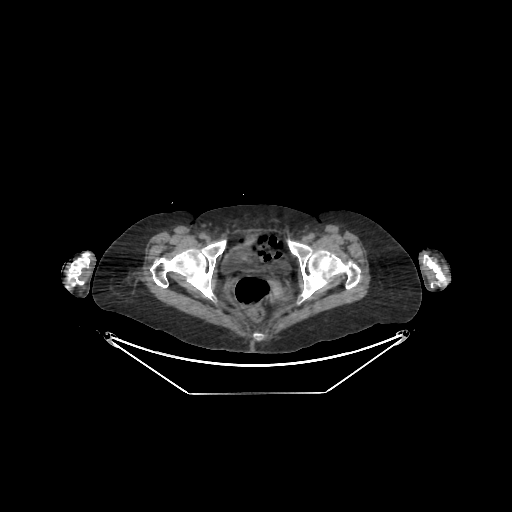 CT scan slice

Urinary bladder = {"x1": 221, "y1": 232, "x2": 290, "y2": 277}.